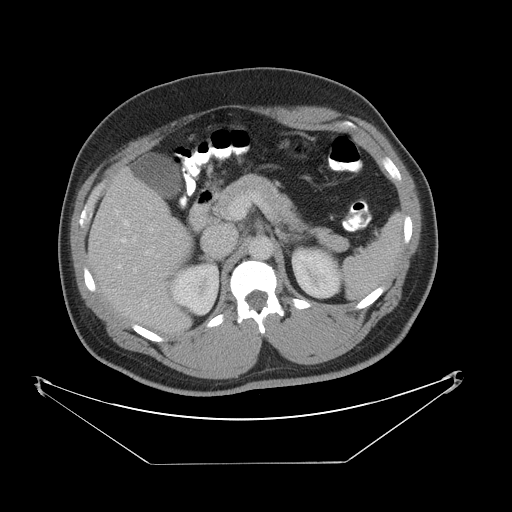 CT image.
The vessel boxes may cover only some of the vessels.
Segmented structures:
* hepatic vessel: x1=206 y1=227 x2=234 y2=252